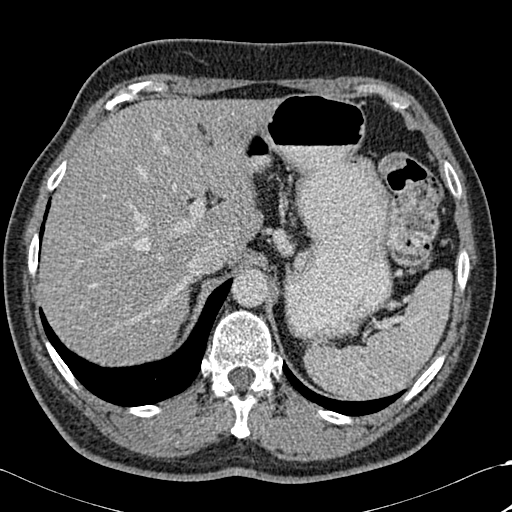

Computed tomography; Abdomen

Bone = 319:411:350:423, 47:343:75:386, 406:357:443:399, 445:164:461:195, 394:100:407:107, 106:83:145:109, 458:252:468:288, 48:162:65:189, 28:235:38:272, 201:311:282:437, 130:405:159:416.
Liver = 39:99:274:365.
Lung = 39:278:232:406, 39:198:50:244, 283:362:404:415.